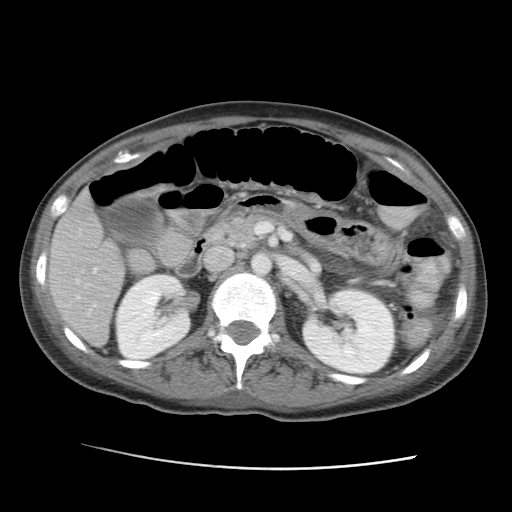
CT scan slice. Abdomen.
Kidney at 117:275:189:359, 303:289:394:373.
Liver at 49:188:123:344.